CT slice, Liver, 512x512 px 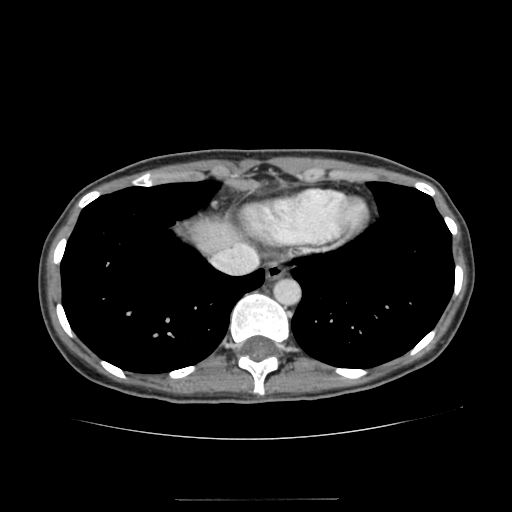
The liver lies within bbox=[185, 219, 241, 256].